Computed tomography, Field of view 339x339 mm

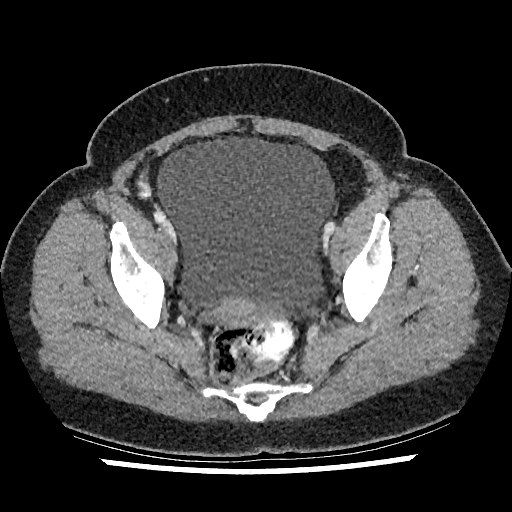 Urinary bladder = rect(157, 136, 334, 320).